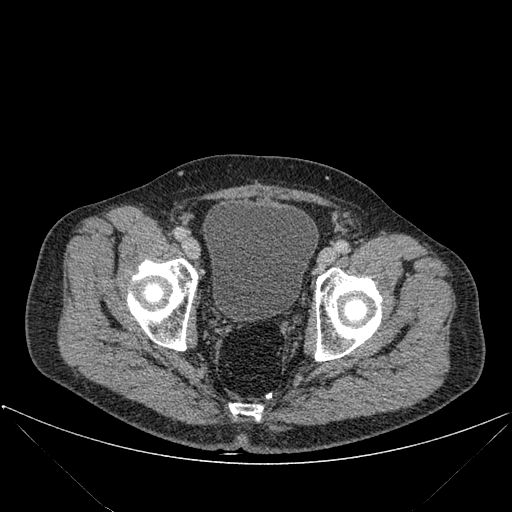

CT image. 512x512 px. Lower abdomen.

bone:
  - x1=127, y1=258, x2=197, y2=350
  - x1=315, y1=268, x2=381, y2=361
  - x1=229, y1=403, x2=263, y2=421
urinary_bladder:
  - x1=203, y1=198, x2=318, y2=321